CT image | Slice 382 of 811 | 512x512

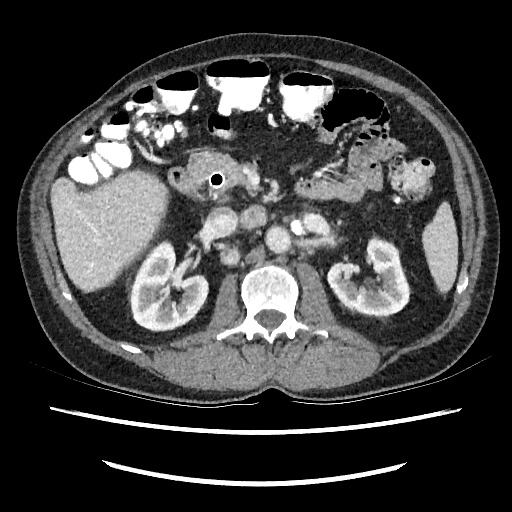 kidney: (left=131, top=244, right=207, bottom=329), (left=328, top=240, right=408, bottom=315) | liver: (left=52, top=171, right=164, bottom=288)